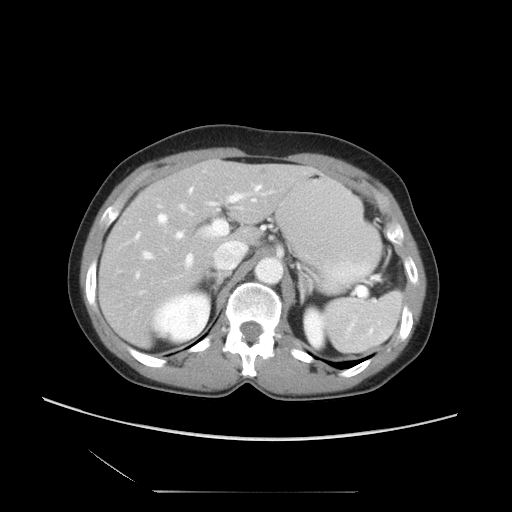

CT slice

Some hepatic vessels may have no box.
Principal 15 of 21 hepatic vessel regions at (262, 190, 272, 194), (184, 253, 192, 266), (209, 202, 215, 205), (134, 232, 139, 238), (201, 232, 218, 237), (188, 211, 192, 214), (157, 213, 166, 225), (188, 187, 192, 192), (226, 192, 244, 201), (213, 251, 216, 256), (179, 204, 185, 210), (174, 231, 183, 238), (221, 240, 237, 245), (142, 251, 152, 258), (253, 184, 261, 191).